FLAIR MR image.
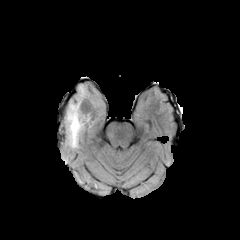
T1-weighted MR.
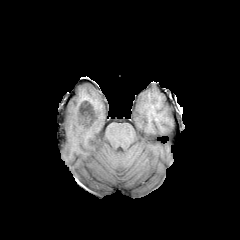
Post-contrast T1-weighted MRI.
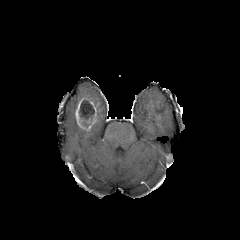
T2-weighted MR image.
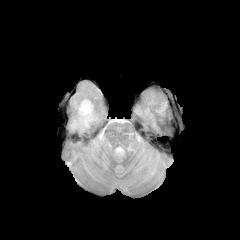
Brain
enhancing tumor: (left=76, top=104, right=81, bottom=126) | edema: (left=66, top=87, right=90, bottom=147) | non-enhancing tumor core: (left=79, top=102, right=96, bottom=123)